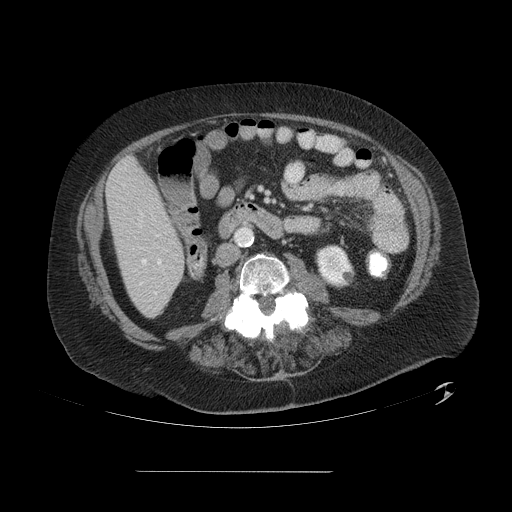 CT scan slice | Image size 512x512
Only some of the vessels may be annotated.
3 hepatic vessel regions appear at (left=142, top=259, right=146, bottom=263), (left=157, top=260, right=160, bottom=263), (left=156, top=234, right=159, bottom=236).